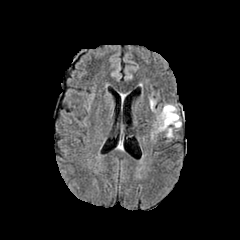
FLAIR magnetic resonance.
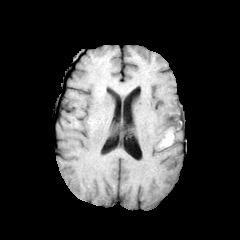
T1-weighted MR.
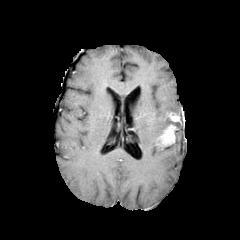
Post-contrast T1-weighted MRI.
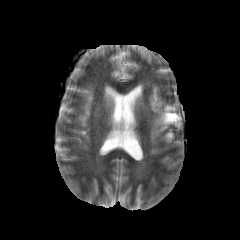
T2-weighted MR image.
240x240 px
Segmented structures:
* non-enhancing tumor core: [165, 112, 175, 131]
* edema: [173, 122, 181, 134], [149, 96, 181, 140]
* enhancing tumor: [168, 113, 180, 121], [165, 128, 173, 141]